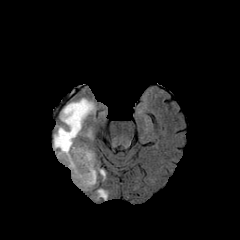
FLAIR magnetic resonance.
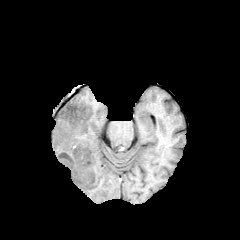
Same slice, T1-weighted MR image.
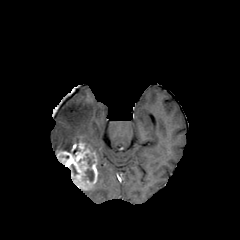
Post-contrast T1-weighted MRI.
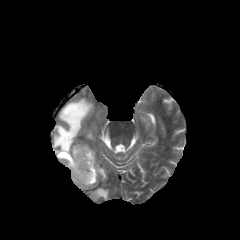
T2-weighted MR image.
240x240, Brain
Non-enhancing tumor core: (x1=85, y1=169, x2=93, y2=181).
Enhancing tumor: (x1=56, y1=143, x2=98, y2=190).
Edema: (x1=97, y1=161, x2=106, y2=179), (x1=53, y1=97, x2=94, y2=151), (x1=91, y1=187, x2=108, y2=200).